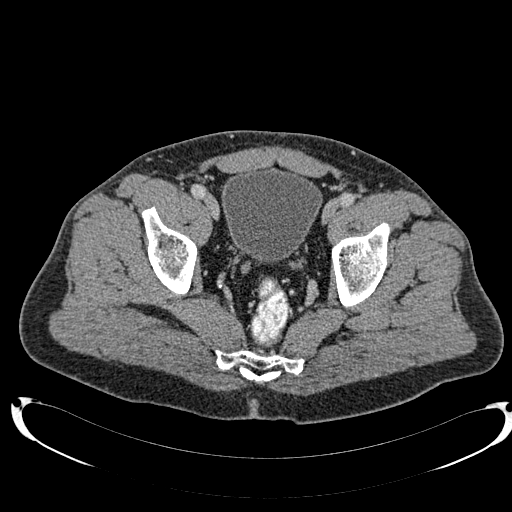 CT. Lower abdomen.
{"urinary_bladder": ["x1=222 y1=166 x2=322 y2=263"]}